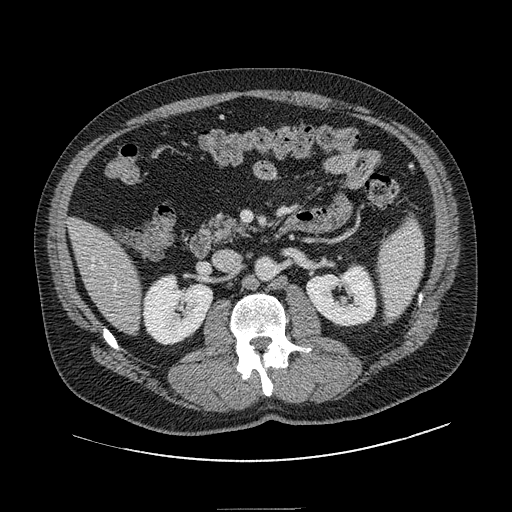 512x512 px | Computed tomography
The pancreas appears at 208:215:251:240.